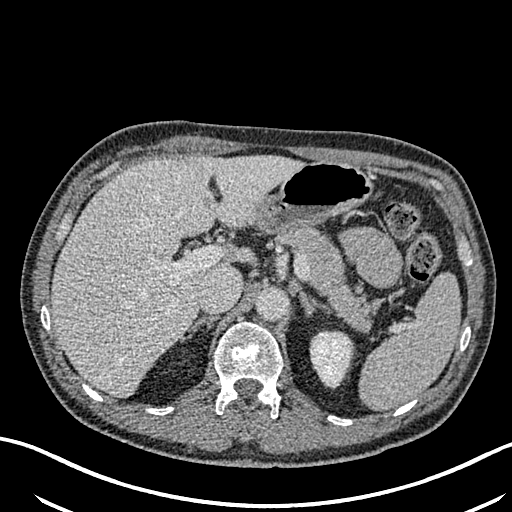

CT scan slice

Segmented structures:
• hepatic lesion: [149,292,156,301], [203,197,214,208]
• kidney: [311,332,350,386]
• liver: [52,155,303,396]